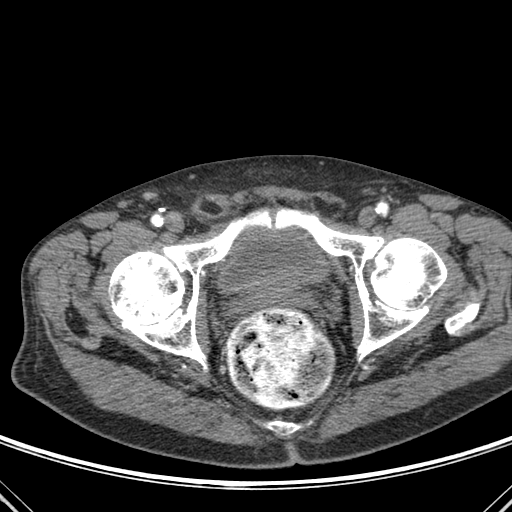
Image size 512x512; CT

bone:
  - 266,421,301,434
  - 445,303,479,334
  - 108,209,447,368